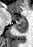 Image size 33x47; MRI slice; Hippocampus
{
  "posterior_hippocampus": [
    {"x1": 14, "y1": 23, "x2": 27, "y2": 32}
  ],
  "anterior_hippocampus": [
    {"x1": 11, "y1": 16, "x2": 26, "y2": 22}
  ]
}